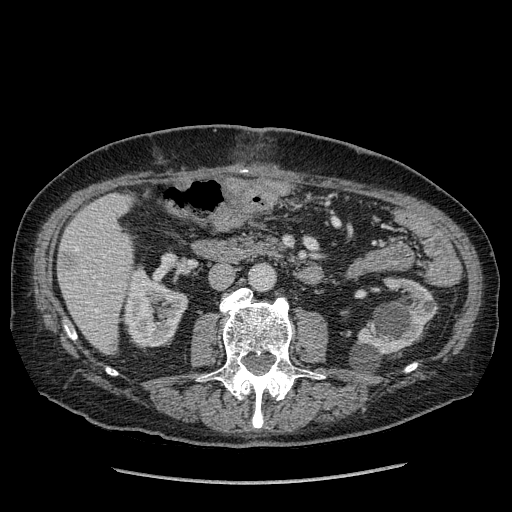 CT
liver: 58 194 133 355 | hepatic lesion: 62 252 77 269 | kidney: 358 278 437 354, 125 268 187 345